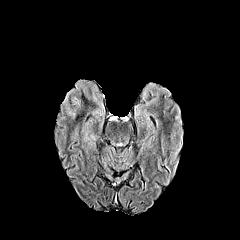
FLAIR MRI.
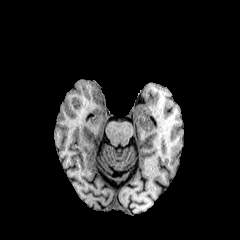
T1-weighted magnetic resonance of the same slice.
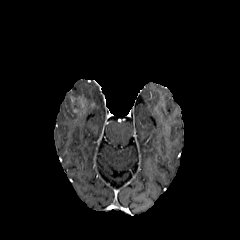
Same slice, post-contrast T1-weighted MR image.
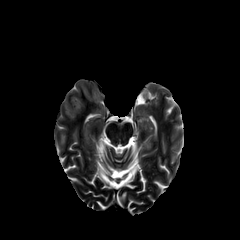
Same slice, T2-weighted MR.
edema:
  - [67,108,75,118]